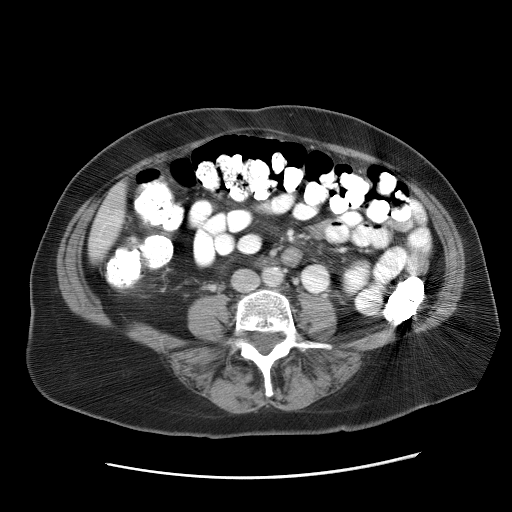 Computed tomography. Image size 512x512. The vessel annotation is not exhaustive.
Hepatic vessel: bounding box box=[104, 243, 105, 244].